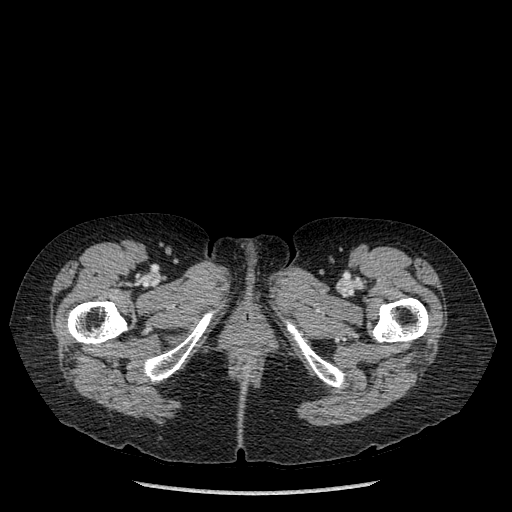
CT slice. 512x512 px.

Annotated regions:
- bone: box=[372, 298, 429, 342]; box=[286, 321, 344, 388]; box=[143, 311, 213, 381]; box=[65, 300, 127, 346]